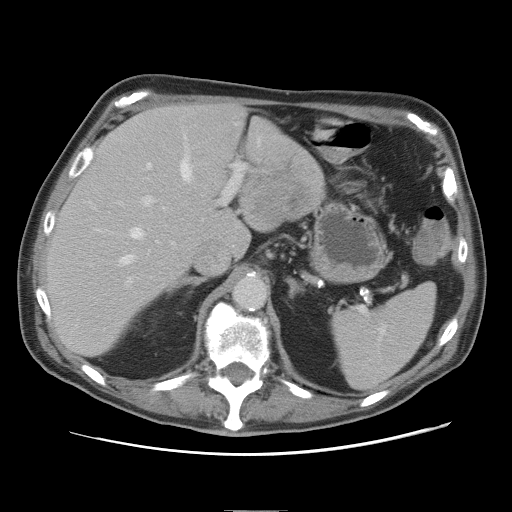

CT image. 512x512.

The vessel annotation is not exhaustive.
The liver tumor is at <box>280,186,305,208</box>. 9 hepatic vessel regions appear at <box>130,228,143,238</box>, <box>228,164,246,192</box>, <box>221,196,229,205</box>, <box>121,255,133,264</box>, <box>128,278,131,283</box>, <box>181,156,191,181</box>, <box>172,242,174,245</box>, <box>144,196,153,205</box>, <box>148,164,152,168</box>.